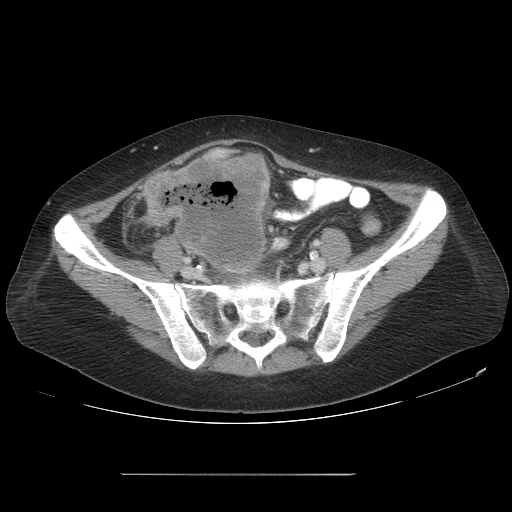
CT image

Colon tumor — 143,147,270,273.